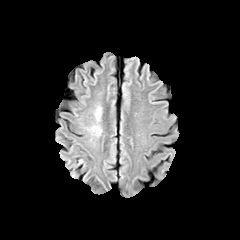
FLAIR MRI.
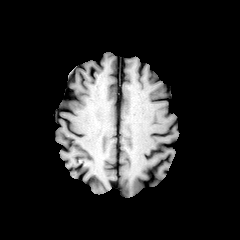
Same slice, T1-weighted MR image.
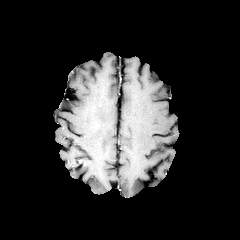
Post-contrast T1-weighted MRI.
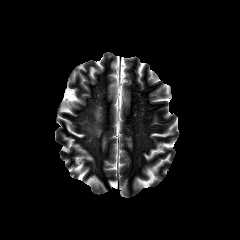
T2-weighted MR image.
The edema is at x1=86 y1=105 x2=101 y2=137.